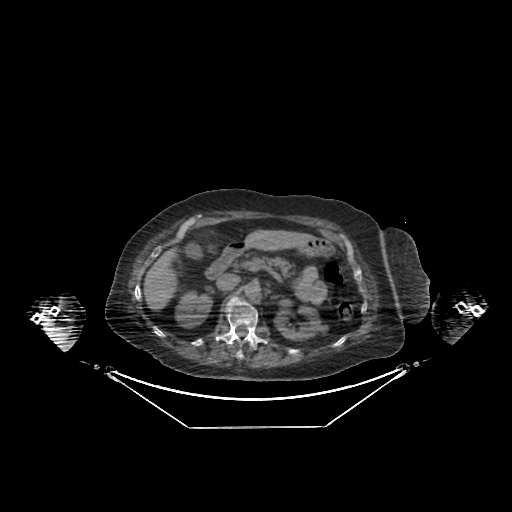

CT scan slice. 2 kidney regions are bounded by box(175, 290, 212, 328); box(274, 298, 326, 340). 2 liver regions appear at box(142, 245, 189, 311); box(244, 229, 319, 257).